Computed tomography | Slice index 44 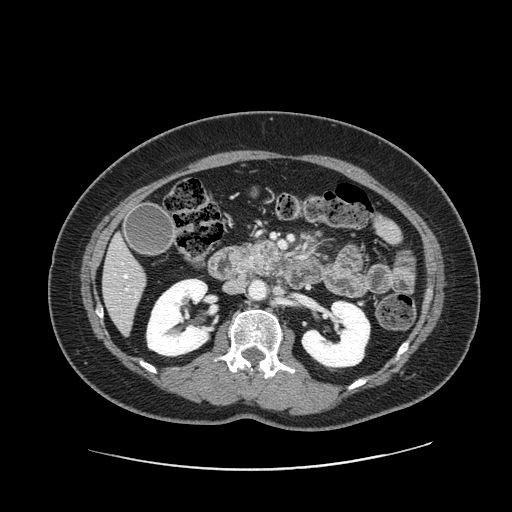
Findings:
- pancreas: (left=235, top=242, right=278, bottom=274)